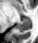

MRI slice. Posterior hippocampus: bounding box {"x1": 18, "y1": 20, "x2": 30, "y2": 32}.
Anterior hippocampus: bounding box {"x1": 24, "y1": 17, "x2": 29, "y2": 19}.